FLAIR MRI.
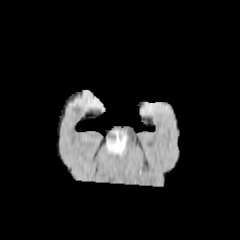
T1-weighted MR.
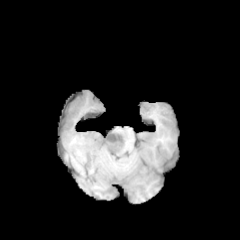
Post-contrast T1-weighted MR image.
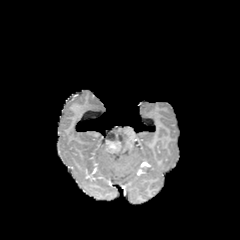
T2-weighted magnetic resonance.
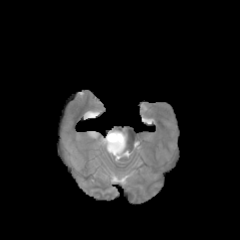
Segmented structures:
- non-enhancing tumor core: x1=104 y1=132 x2=124 y2=153
- edema: x1=109 y1=127 x2=128 y2=155
- enhancing tumor: x1=105 y1=140 x2=119 y2=150